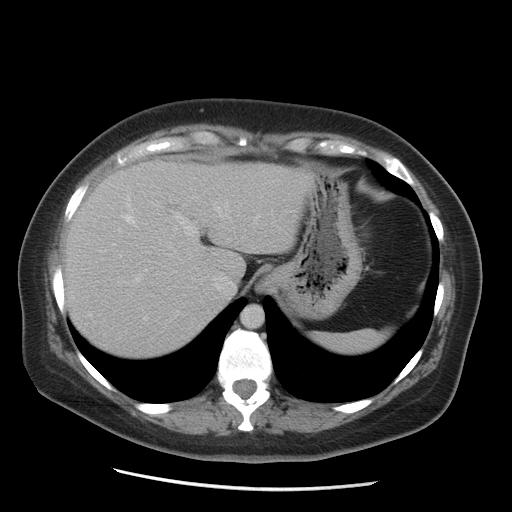

512x512 px | Liver | CT slice
<segmentation>
  <liver>box=[62, 160, 302, 356]</liver>
</segmentation>